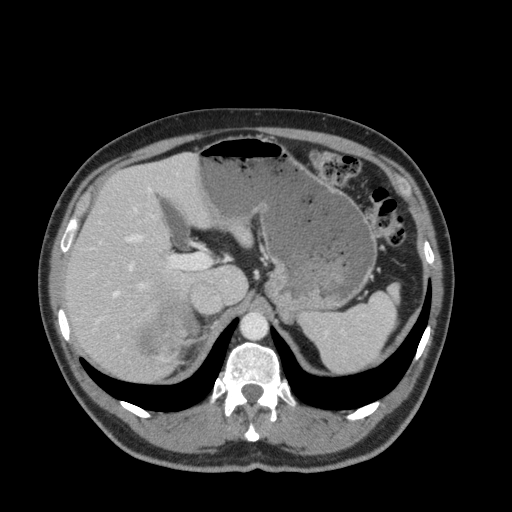 CT image. Liver.
* liver: bbox(66, 154, 246, 380); bbox(231, 224, 241, 231)